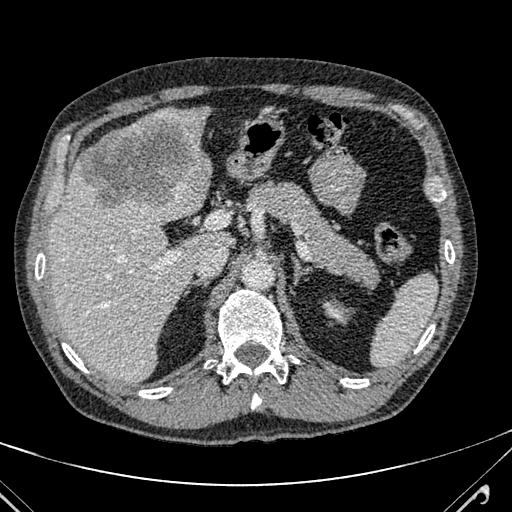
CT scan slice. Findings:
• hepatic lesion: region(78, 112, 210, 209)
• liver: region(116, 114, 152, 133); region(49, 159, 233, 382); region(158, 107, 207, 148)